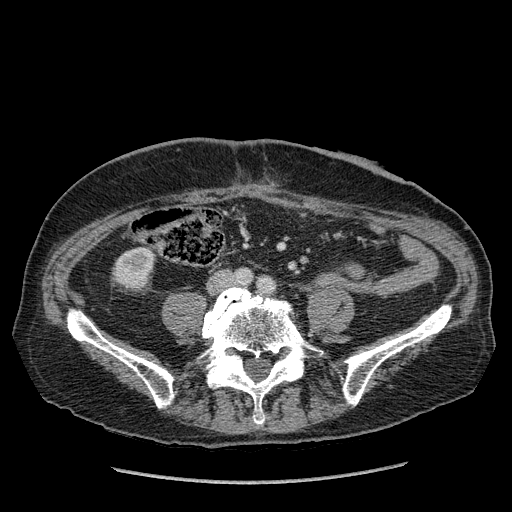

CT image
<segmentation>
  <kidney>bbox=[113, 247, 153, 287]</kidney>
</segmentation>